Computed tomography. 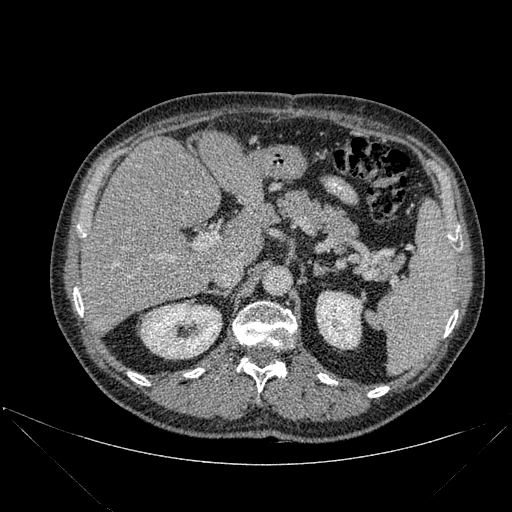
{"kidney": ["<box>316,291,362,348</box>", "<box>141,303,221,358</box>"], "bone": ["<box>127,372,149,385</box>", "<box>77,225,85,237</box>", "<box>368,386,388,397</box>", "<box>444,310,457,336</box>", "<box>237,358,286,392</box>", "<box>184,368,203,377</box>", "<box>448,226,459,243</box>", "<box>318,373,337,384</box>", "<box>233,302,296,349</box>", "<box>73,287,83,316</box>"], "liver": ["<box>79,137,222,336</box>", "<box>200,130,257,190</box>", "<box>231,180,269,266</box>"]}